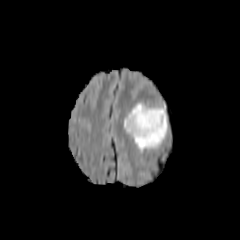
FLAIR magnetic resonance.
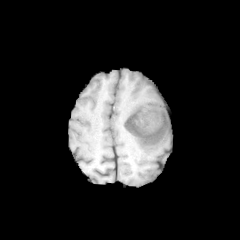
T1-weighted MRI.
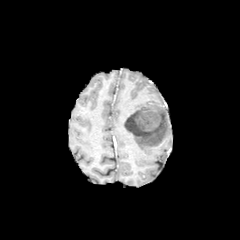
Post-contrast T1-weighted MRI of the same slice.
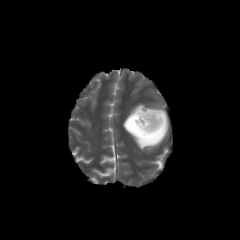
Same slice, T2-weighted MR.
Image size 240x240. Head.
The non-enhancing tumor core appears at l=125, t=108, r=162, b=137. The edema is located at l=124, t=102, r=170, b=150.